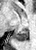 MRI slice. Hippocampus. 36x50.
posterior hippocampus: region(13, 30, 27, 41)